Slice 41 of 93; CT slice
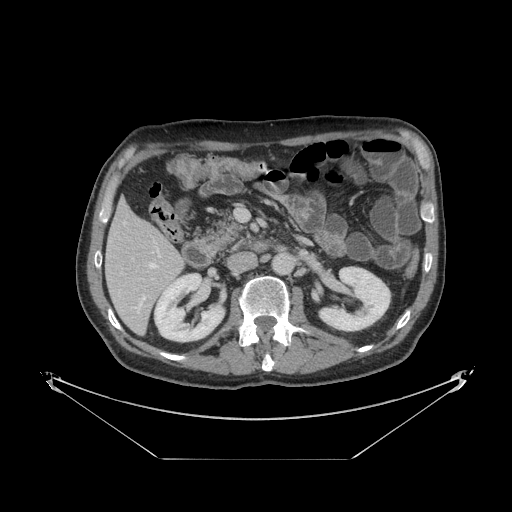 Pancreas = 205:209:243:252.